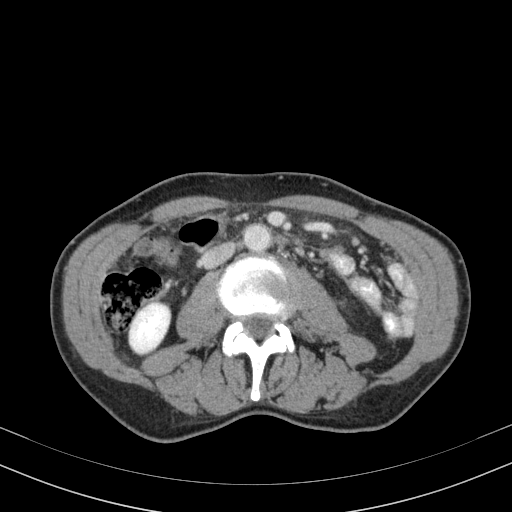

CT image
Annotated regions:
• kidney: box(130, 303, 169, 352)